FLAIR MR image.
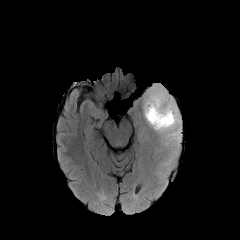
T1-weighted magnetic resonance.
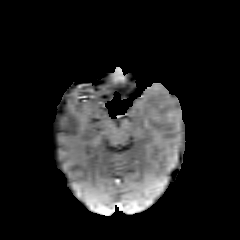
Post-contrast T1-weighted magnetic resonance.
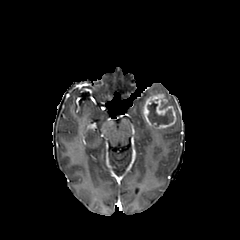
T2-weighted MR.
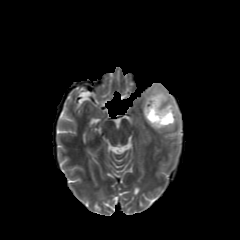
non-enhancing tumor core: x1=148, y1=103, x2=173, y2=125 | enhancing tumor: x1=143, y1=93, x2=176, y2=128 | edema: x1=142, y1=83, x2=182, y2=169